Computed tomography, Liver, 512x512 px, Slice index 390 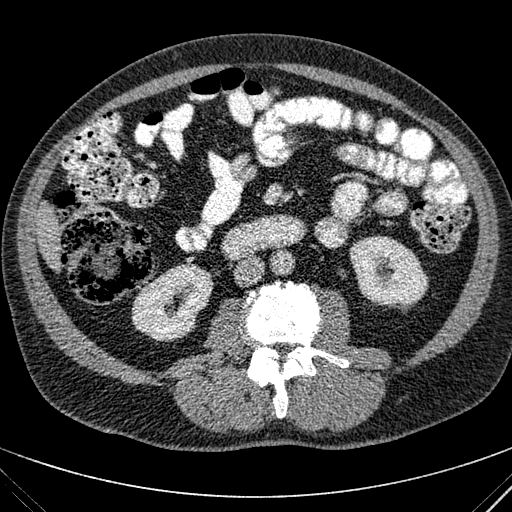
Annotated regions:
* kidney: [132, 264, 212, 340], [350, 236, 427, 305]
* liver: [36, 202, 60, 269]